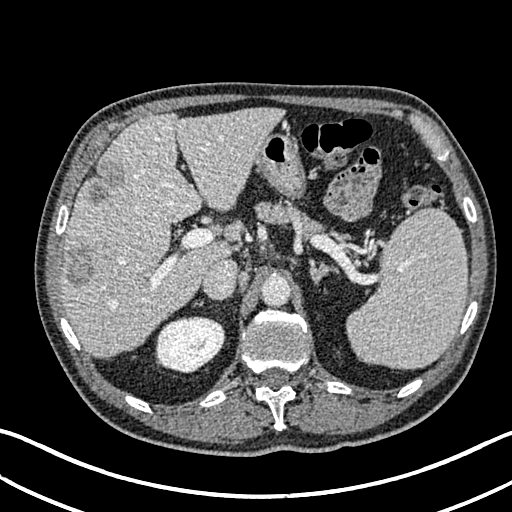 Computed tomography
The kidney lies within [157, 318, 223, 371]. 2 hepatic lesion regions appear at [85, 159, 125, 203], [67, 245, 94, 285]. 2 liver regions are bounded by [212, 225, 221, 235], [62, 108, 283, 357].